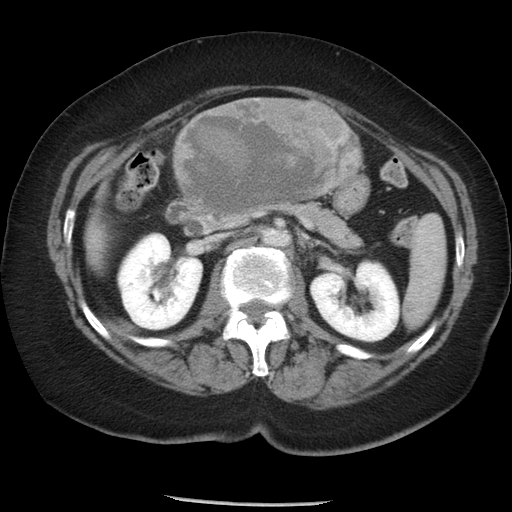
CT slice, Liver

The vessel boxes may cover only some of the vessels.
The liver tumor is located at bbox(180, 99, 360, 213).